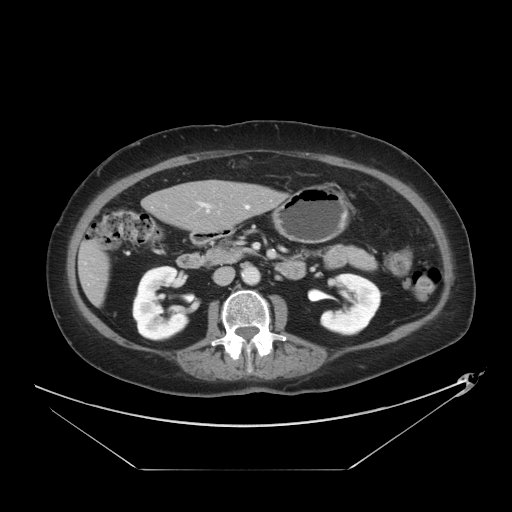
Computed tomography | Abdomen

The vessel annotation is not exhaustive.
Hepatic vessel: bounding box 198:202:210:211, 245:205:248:208.